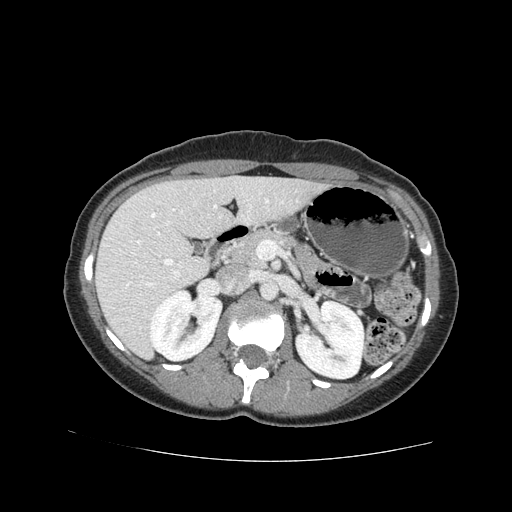

CT image, Abdomen
Pancreas = (x1=224, y1=230, x2=295, y2=267).